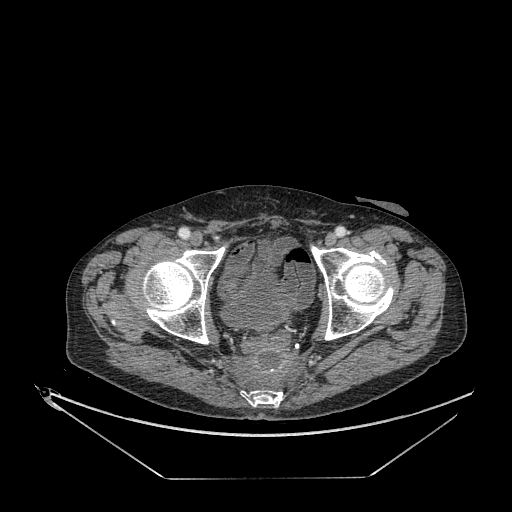 CT | Pelvis

The urinary bladder is bounded by bbox=[220, 240, 289, 326].